Image size 240x240
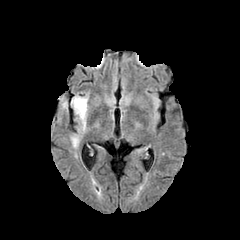
FLAIR MRI.
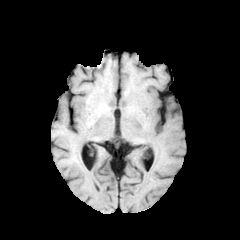
T1-weighted MR of the same slice.
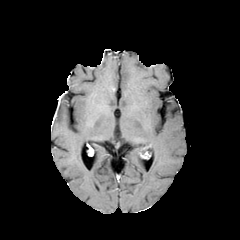
Same slice, post-contrast T1-weighted MR.
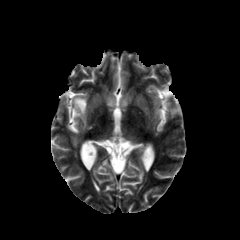
Same slice, T2-weighted MR image.
2 edema regions are bounded by l=60, t=101, r=69, b=112; l=70, t=94, r=88, b=147.